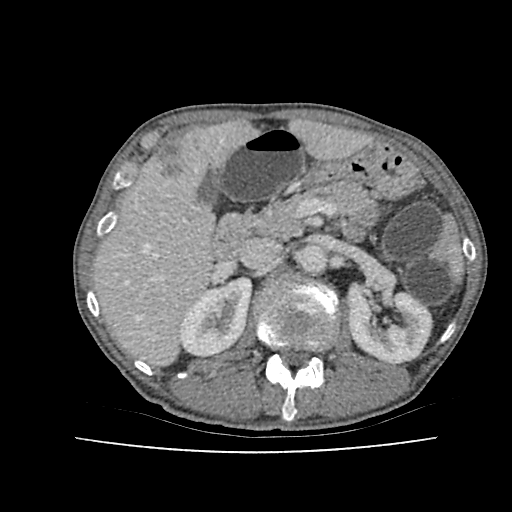 Liver. 512x512. CT image. 2 kidney regions appear at (180,278,250,355), (350,286,430,362). 2 liver regions appear at (96,123,254,362), (293,122,367,155). The focal liver lesion is at (157,143,182,178).